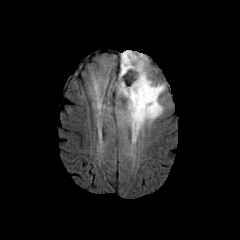
FLAIR magnetic resonance.
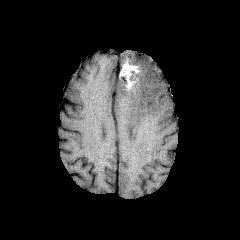
T1-weighted MR.
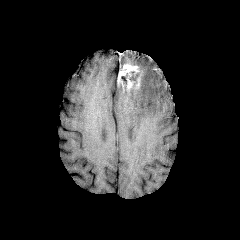
Post-contrast T1-weighted MRI.
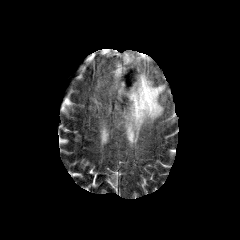
T2-weighted magnetic resonance.
240x240 px.
Non-enhancing tumor core at [118, 70, 141, 90], [121, 55, 137, 66].
Enhancing tumor at [117, 60, 139, 85].
Edema at [116, 50, 167, 145].